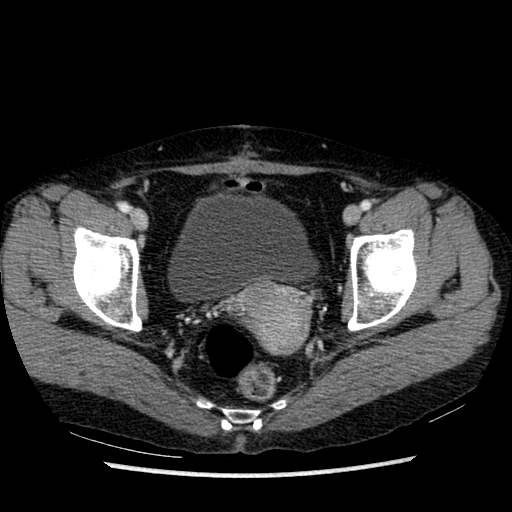 CT slice, Pelvis
Urinary bladder: bounding box (167,191,319,302).